Brain. 240x240.
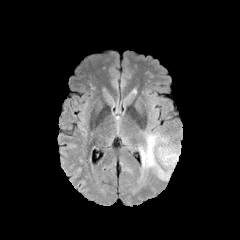
FLAIR MRI.
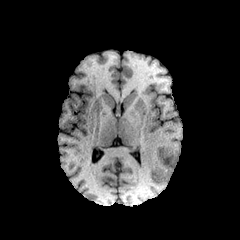
T1-weighted MRI.
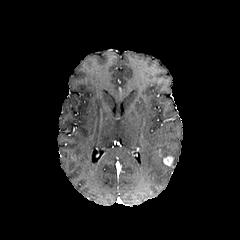
Post-contrast T1-weighted magnetic resonance.
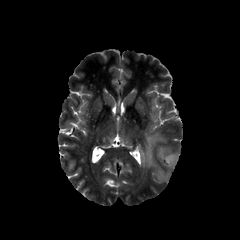
Same slice, T2-weighted MR image.
2 edema regions appear at [157, 166, 170, 181], [139, 133, 157, 172]. The enhancing tumor is located at [163, 154, 174, 168].